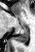

MR. Hippocampus.
<segmentation>
  <posterior_hippocampus>13,26,28,42</posterior_hippocampus>
</segmentation>